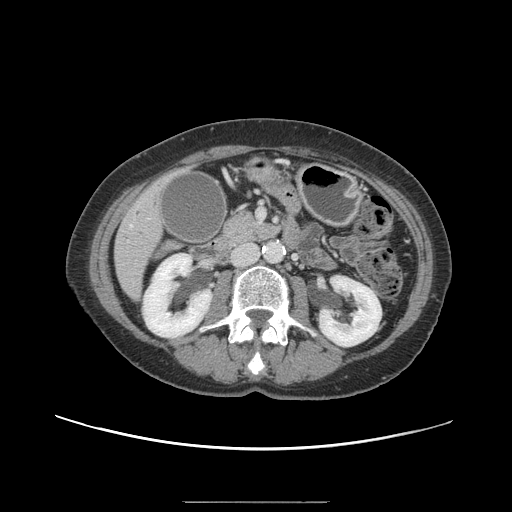
CT; Abdomen
{
  "pancreas": [
    "(left=225, top=211, right=278, bottom=244)"
  ]
}